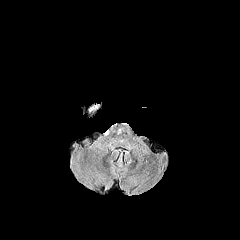
FLAIR MRI.
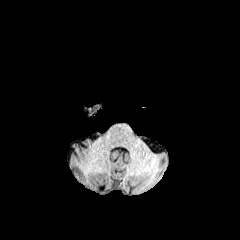
T1-weighted magnetic resonance.
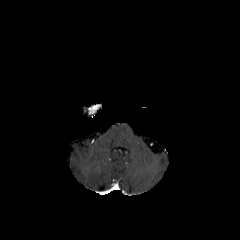
Same slice, post-contrast T1-weighted MRI.
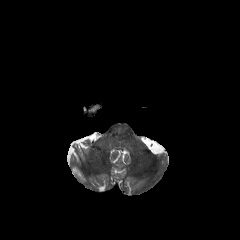
Same slice, T2-weighted magnetic resonance.
Head
<segmentation>
  <enhancing_tumor>83, 102, 101, 118</enhancing_tumor>
</segmentation>